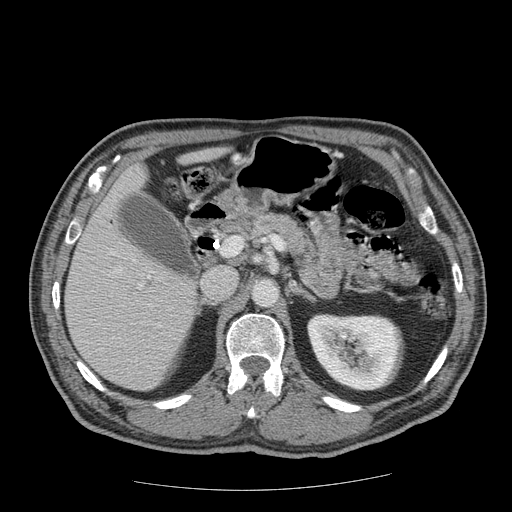

CT
pancreas: box=[244, 210, 311, 261]